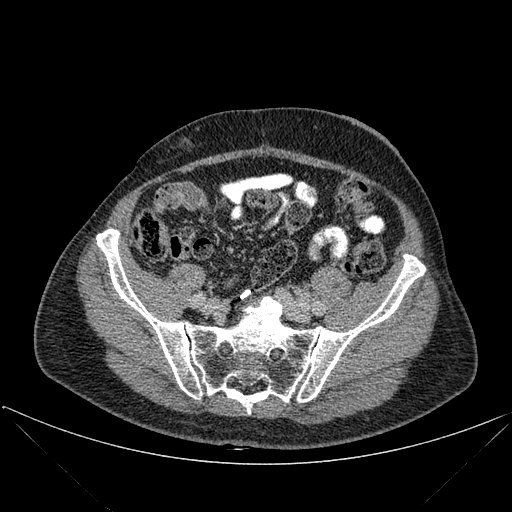 CT scan slice
Bone = box=[96, 229, 425, 413].